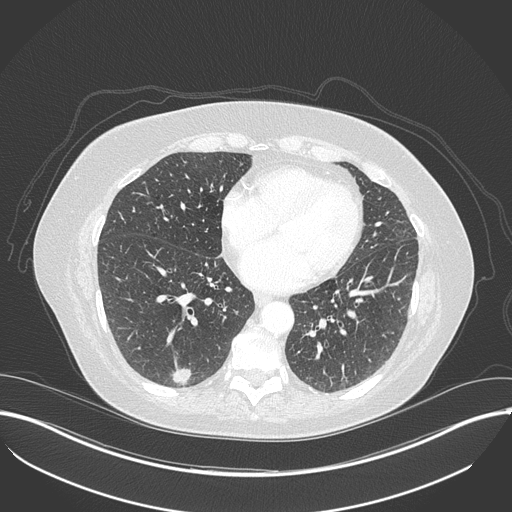
Thorax, Computed tomography
The lung tumor is at (170, 365, 191, 387).